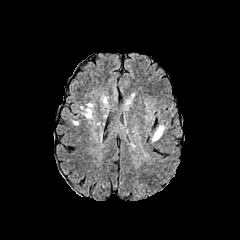
FLAIR MR.
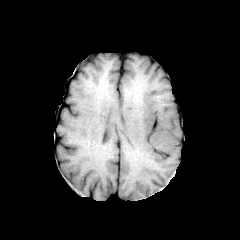
T1-weighted MRI.
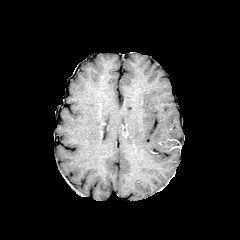
Post-contrast T1-weighted MR.
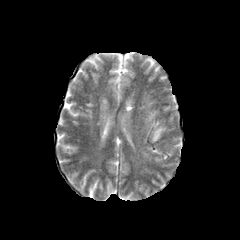
T2-weighted MRI of the same slice.
Image size 240x240; Brain
Segmented structures:
- edema: bbox(151, 125, 164, 142)